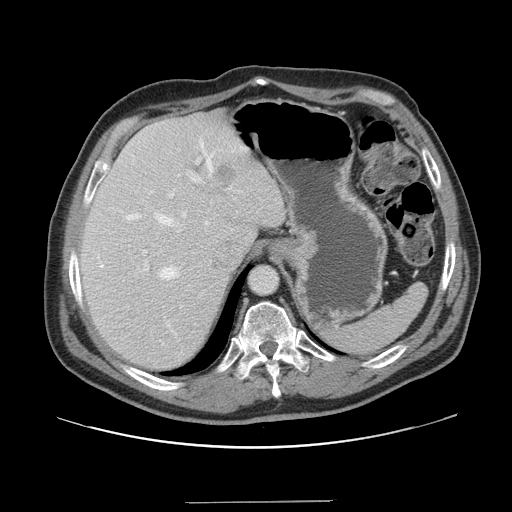
CT slice, Abdomen, 512x512 px

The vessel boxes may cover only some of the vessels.
13 hepatic vessel regions appear at <bbox>200, 139, 212, 174</bbox>, <bbox>143, 250, 146, 253</bbox>, <bbox>187, 171, 201, 182</bbox>, <bbox>229, 186, 231, 189</bbox>, <bbox>168, 189, 174, 196</bbox>, <bbox>100, 264, 103, 267</bbox>, <bbox>125, 214, 140, 220</bbox>, <bbox>183, 213, 184, 215</bbox>, <bbox>155, 212, 173, 226</bbox>, <bbox>205, 222, 207, 224</bbox>, <bbox>160, 267, 177, 278</bbox>, <bbox>143, 261, 147, 270</bbox>, <bbox>196, 157, 200, 163</bbox>. The liver tumor is bounded by <bbox>217, 165, 235, 183</bbox>.